CT slice, 512x512, Slice 29 of 134, Liver, Image width 377 mm
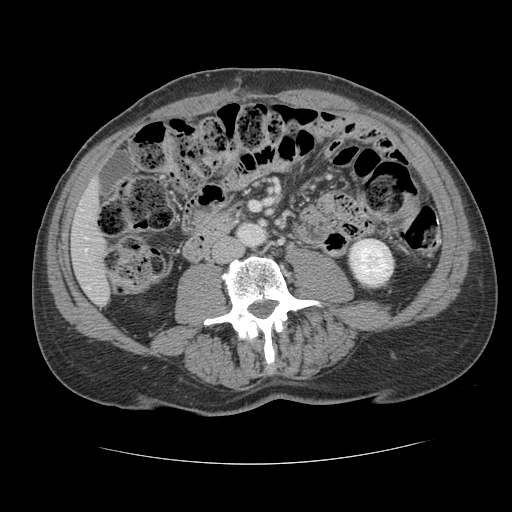

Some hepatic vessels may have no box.
2 hepatic vessel regions appear at 86 286 89 288, 85 249 86 250.